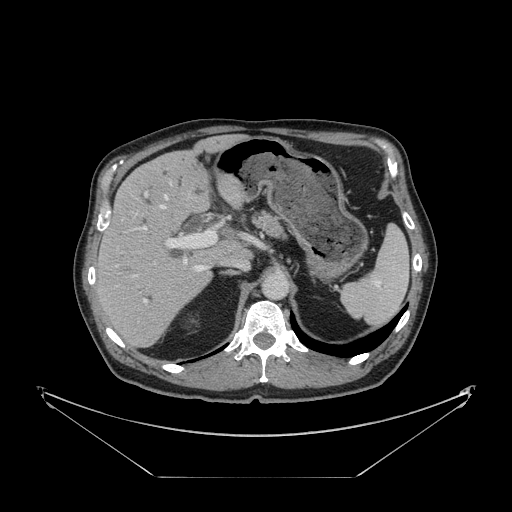

Image size 512x512, CT, Abdomen
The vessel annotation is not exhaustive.
11 hepatic vessel regions appear at bbox(115, 265, 117, 266); bbox(195, 266, 205, 270); bbox(144, 193, 146, 196); bbox(144, 300, 146, 302); bbox(169, 181, 170, 184); bbox(160, 205, 164, 208); bbox(133, 275, 136, 276); bbox(183, 259, 186, 263); bbox(164, 195, 167, 199); bbox(166, 230, 216, 247); bbox(140, 226, 145, 229).